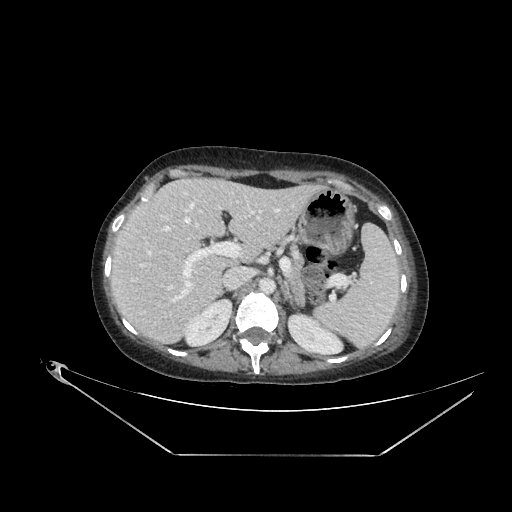

Computed tomography

2 kidney regions are bounded by [183,299,231,345], [288,315,342,354]. The liver appears at [111,181,324,347].